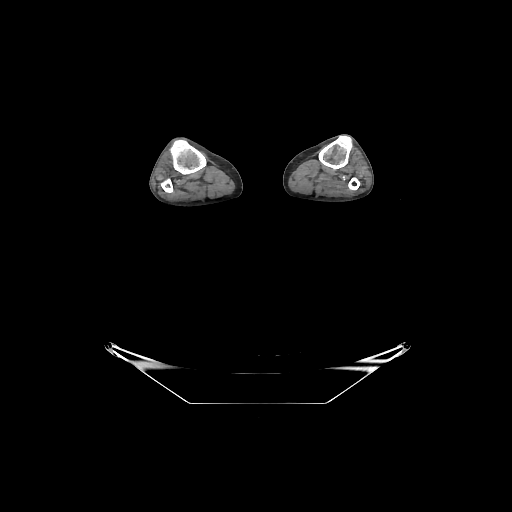 Computed tomography
Bone — 348:177:359:189, 319:136:352:169, 170:140:206:174, 161:179:172:192.